240x240 px; Slice 60 of 155
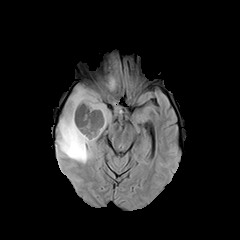
FLAIR magnetic resonance.
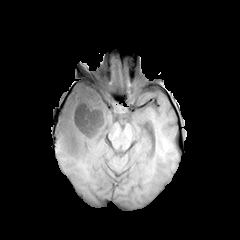
T1-weighted MR image.
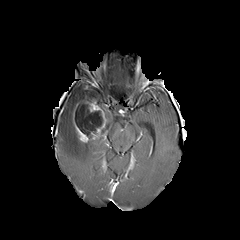
Post-contrast T1-weighted MR image of the same slice.
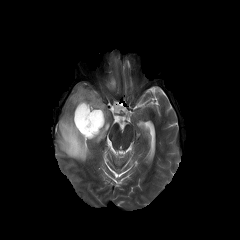
T2-weighted MRI.
The edema lies within x1=56 y1=87 x2=99 y2=163. The non-enhancing tumor core is bounded by x1=74 y1=97 x2=109 y2=140. 2 enhancing tumor regions are bounded by x1=75 y1=126 x2=88 y2=141, x1=88 y1=100 x2=105 y2=139.